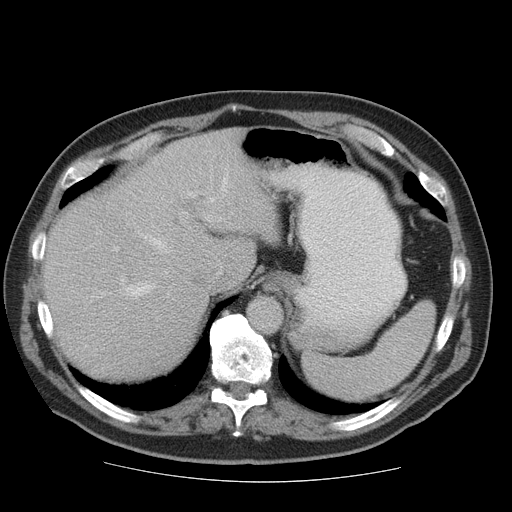
CT slice.
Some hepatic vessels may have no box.
The principal 15 hepatic vessel regions (of 29) appear at [x1=182, y1=212, x2=188, y2=214], [x1=164, y1=271, x2=167, y2=277], [x1=216, y1=195, x2=224, y2=199], [x1=157, y1=193, x2=164, y2=199], [x1=140, y1=234, x2=171, y2=252], [x1=150, y1=183, x2=154, y2=188], [x1=185, y1=189, x2=201, y2=196], [x1=220, y1=166, x2=231, y2=192], [x1=126, y1=281, x2=156, y2=297], [x1=203, y1=213, x2=225, y2=221], [x1=206, y1=197, x2=215, y2=204], [x1=179, y1=191, x2=183, y2=199], [x1=168, y1=287, x2=170, y2=295], [x1=120, y1=278, x2=124, y2=285], [x1=114, y1=246, x2=118, y2=251].